35x52, Image width 35 mm, Slice 19 of 34, MRI

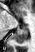

The posterior hippocampus is at 12 25 28 43.